Image size 512x512. CT slice.

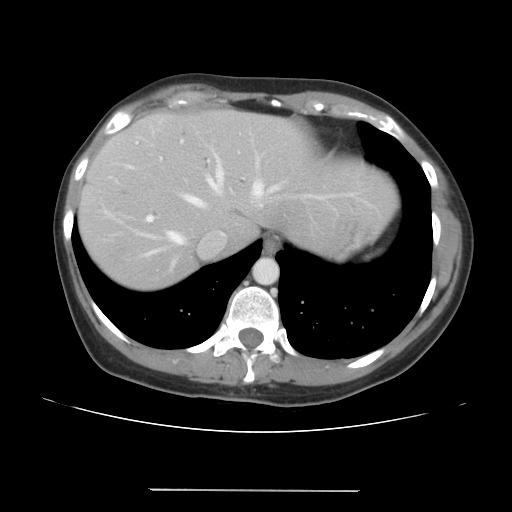
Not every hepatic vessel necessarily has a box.
12 hepatic vessel regions appear at x1=205 y1=153 x2=224 y2=196, x1=247 y1=127 x2=253 y2=138, x1=132 y1=230 x2=158 y2=238, x1=218 y1=233 x2=221 y2=236, x1=282 y1=194 x2=291 y2=197, x1=178 y1=192 x2=208 y2=208, x1=145 y1=214 x2=153 y2=222, x1=144 y1=250 x2=155 y2=256, x1=164 y1=231 x2=186 y2=245, x1=158 y1=248 x2=165 y2=250, x1=249 y1=144 x2=277 y2=208, x1=299 y1=194 x2=343 y2=199.